FLAIR MR.
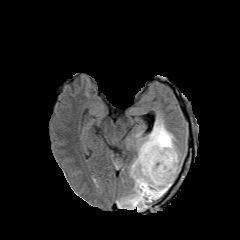
T1-weighted MRI.
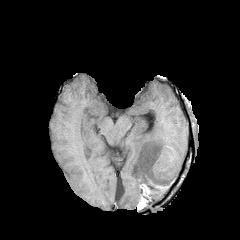
Post-contrast T1-weighted magnetic resonance.
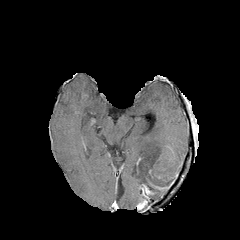
T2-weighted magnetic resonance.
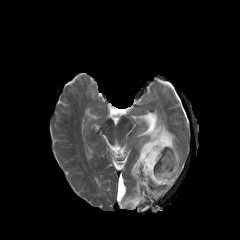
Brain
edema:
  - <box>117,115,181,208</box>
non-enhancing_tumor_core:
  - <box>145,150,167,181</box>
  - <box>155,177,174,189</box>
  - <box>140,184,151,201</box>